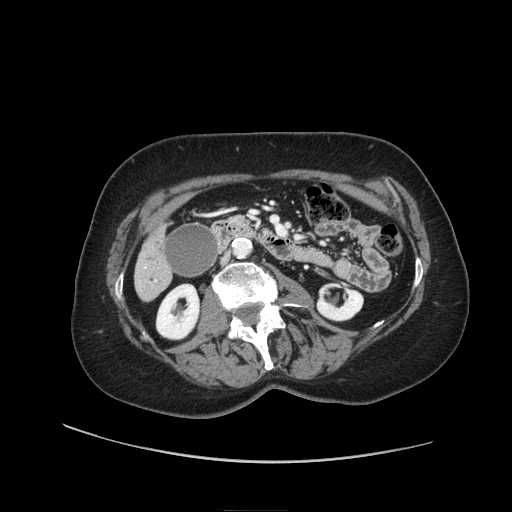

CT image; 512x512 px

The pancreas appears at box=[232, 216, 245, 224].